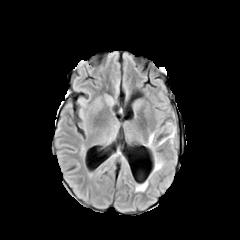
FLAIR MRI.
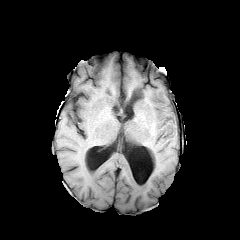
Same slice, T1-weighted MRI.
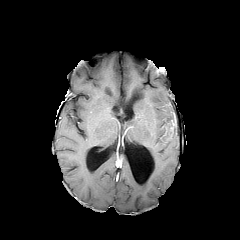
Post-contrast T1-weighted MR image.
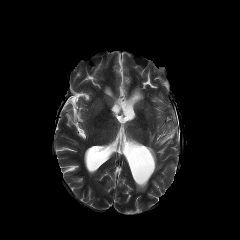
T2-weighted MR.
4 edema regions appear at x1=159 y1=122 x2=176 y2=145, x1=152 y1=152 x2=163 y2=174, x1=146 y1=133 x2=154 y2=148, x1=135 y1=180 x2=148 y2=191.